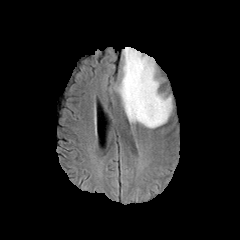
FLAIR magnetic resonance.
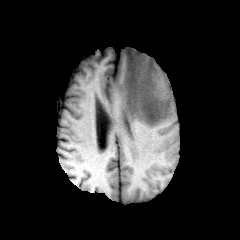
T1-weighted MR.
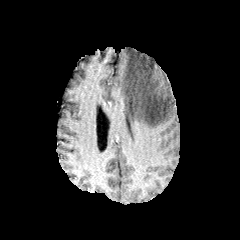
Post-contrast T1-weighted MR.
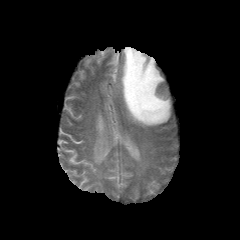
T2-weighted MRI.
Image size 240x240.
Annotated regions:
* edema: x1=117, y1=47, x2=171, y2=128